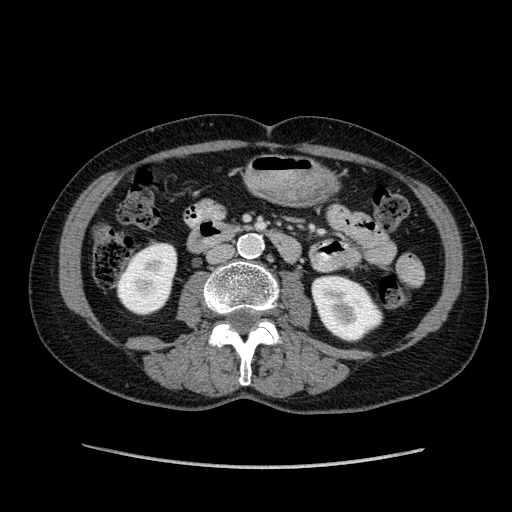

CT scan slice | Abdomen | 512x512
Kidney — x1=312, y1=277, x2=380, y2=339; x1=118, y1=244, x2=175, y2=313.